512x512 px. CT scan slice. Abdomen. 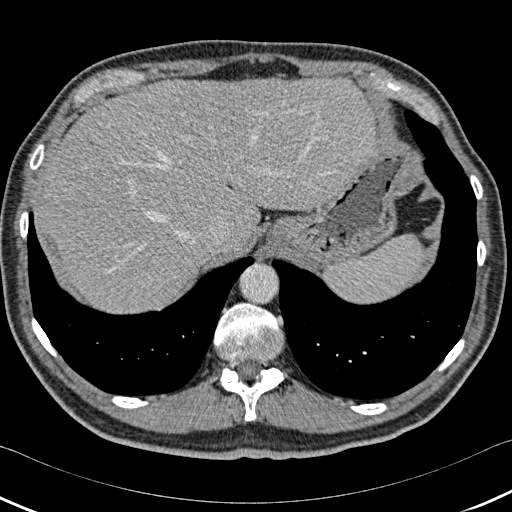
Lung at rect(27, 211, 254, 396); rect(272, 105, 477, 402).
Bone at rect(214, 303, 280, 360); rect(477, 241, 485, 265); rect(220, 368, 283, 420); rect(351, 403, 386, 414); rect(470, 175, 482, 198); rect(30, 145, 43, 169); rect(32, 318, 56, 356); rect(112, 396, 147, 408); rect(438, 339, 464, 370); rect(20, 212, 27, 237).
Liver at rect(36, 77, 372, 313).